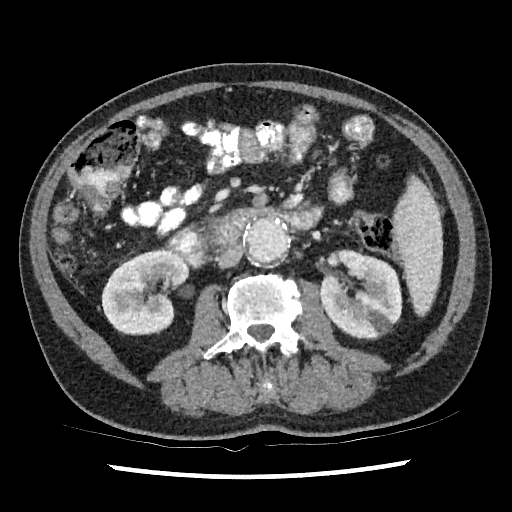
CT
Annotated regions:
- kidney: [x1=102, y1=250, x2=188, y2=333], [x1=328, y1=254, x2=338, y2=265], [x1=320, y1=250, x2=401, y2=337]